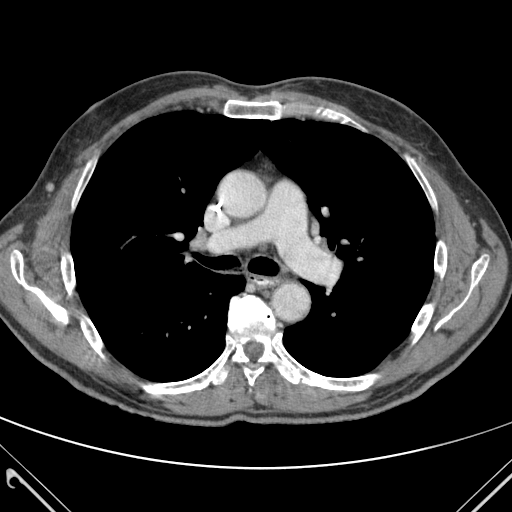 512x512 px | CT image
lung: [x1=71, y1=111, x2=435, y2=381] | bone: [x1=314, y1=109, x2=355, y2=123], [x1=408, y1=158, x2=436, y2=205], [x1=11, y1=250, x2=67, y2=323], [x1=72, y1=162, x2=93, y2=207], [x1=143, y1=295, x2=377, y2=394], [x1=81, y1=318, x2=103, y2=356], [x1=61, y1=255, x2=74, y2=294], [x1=435, y1=255, x2=488, y2=329], [x1=412, y1=304, x2=432, y2=342], [x1=434, y1=241, x2=446, y2=277], [x1=222, y1=100, x2=297, y2=119]